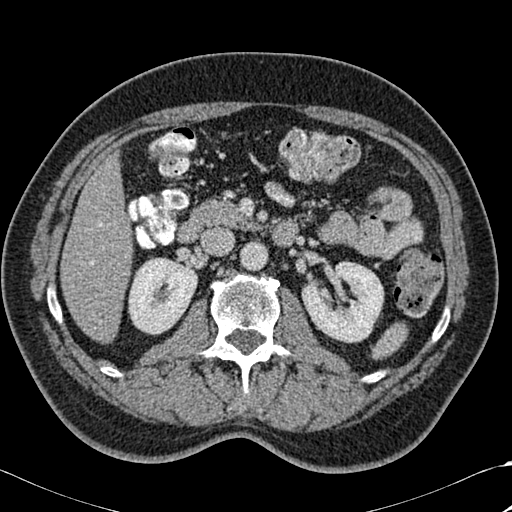 Abdomen | CT image
Kidney at <box>129,258,196,333</box>, <box>302,262,383,341</box>.
Liver at <box>61,158,131,340</box>.
Bone at <box>364,372,380,382</box>, <box>48,288,61,321</box>, <box>102,367,120,376</box>, <box>203,275,288,410</box>, <box>433,318,448,340</box>.